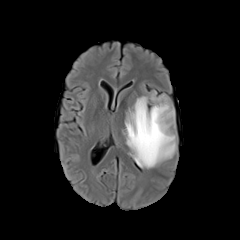
FLAIR MRI.
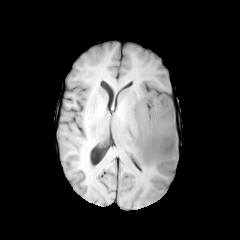
T1-weighted MR of the same slice.
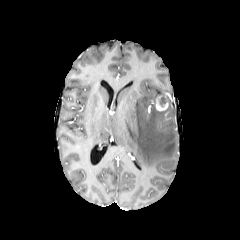
Post-contrast T1-weighted magnetic resonance.
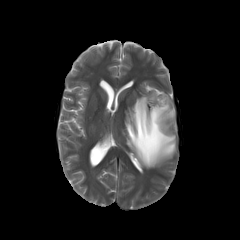
T2-weighted MR image.
Head. 240x240 px.
{
  "non-enhancing_tumor_core": [
    "<box>154,93,171,112</box>"
  ],
  "edema": [
    "<box>121,89,178,169</box>"
  ],
  "enhancing_tumor": [
    "<box>156,101,168,110</box>"
  ]
}